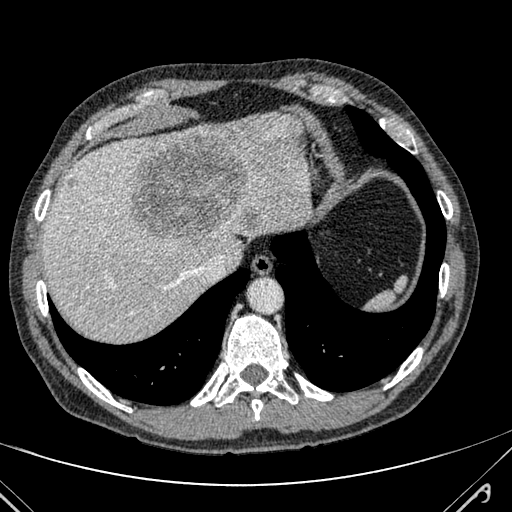
Liver; CT slice
{
  "liver": [
    "43,114,312,340"
  ],
  "hepatic_lesion": [
    "242,211,260,227",
    "132,133,246,246",
    "69,177,76,186"
  ]
}